FLAIR MR.
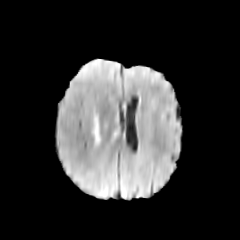
T1-weighted MRI.
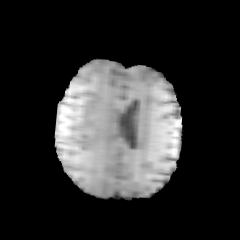
Post-contrast T1-weighted MR image.
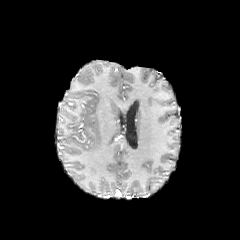
T2-weighted MR image.
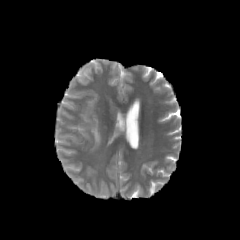
Head; 240x240
{"edema": ["region(92, 114, 101, 147)"]}